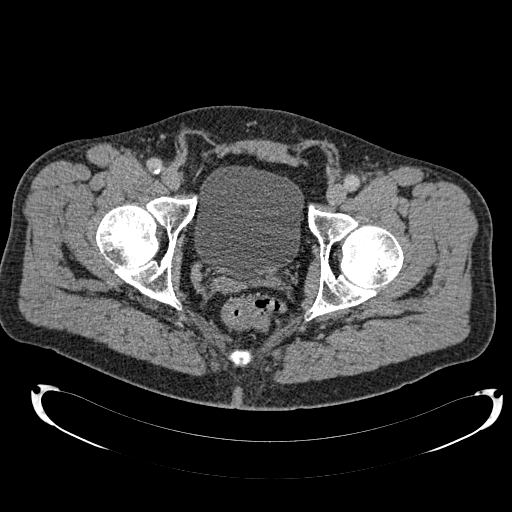

Pelvis, CT scan slice
<segmentation>
  <urinary_bladder>rect(194, 166, 303, 281)</urinary_bladder>
</segmentation>